CT | Abdomen | Image size 512x512 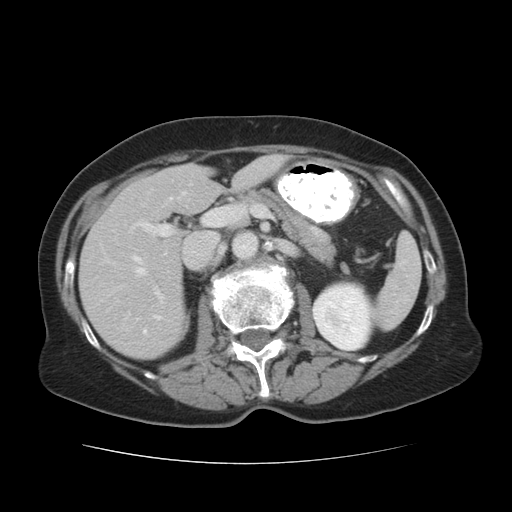 Liver: bounding box rect(231, 155, 288, 190); rect(79, 163, 228, 358).
Bone: bounding box rect(81, 318, 99, 349); rect(65, 263, 73, 288); rect(417, 306, 432, 335); rect(385, 178, 395, 188); rect(423, 250, 436, 274); rect(210, 256, 293, 397).
Kidney: bounding box rect(313, 285, 370, 349).